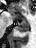 MR; 36x48 px; Medial temporal lobe
Anterior hippocampus = [12, 14, 17, 19], [21, 17, 26, 21].
Posterior hippocampus = [16, 22, 28, 31].